Field of view 240x240 mm.
FLAIR MR image.
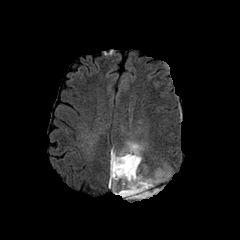
T1-weighted magnetic resonance.
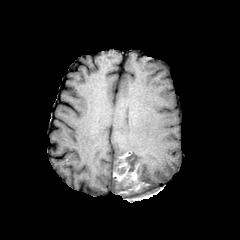
Post-contrast T1-weighted MR.
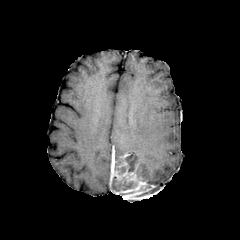
T2-weighted MRI.
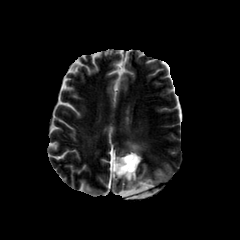
Non-enhancing tumor core: bounding box region(136, 184, 153, 196); region(114, 154, 139, 191).
Enhancing tumor: bounding box region(110, 152, 120, 183); region(124, 172, 135, 179); region(114, 178, 148, 199).
Edema: bounding box region(136, 166, 155, 184); region(116, 142, 142, 165); region(110, 177, 119, 192).